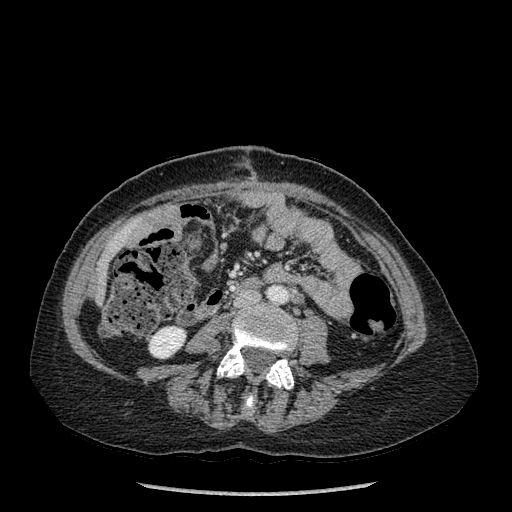
CT, Image size 512x512

liver: 97, 233, 125, 301; 124, 222, 134, 232 | bone: 244, 393, 254, 414; 262, 358, 293, 389; 217, 303, 297, 377 | kidney: 149, 327, 185, 357